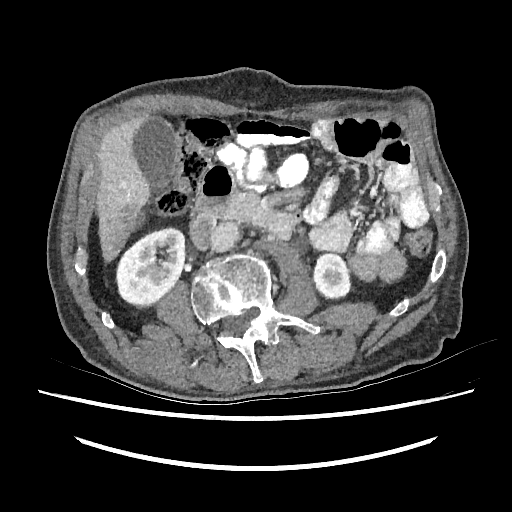

Image size 512x512. CT slice. Abdomen.
Hepatic lesion at [112,204,137,249].
Liver at [96,112,149,260].
Kidney at [117,229,184,304], [314,254,349,297].